CT, Liver 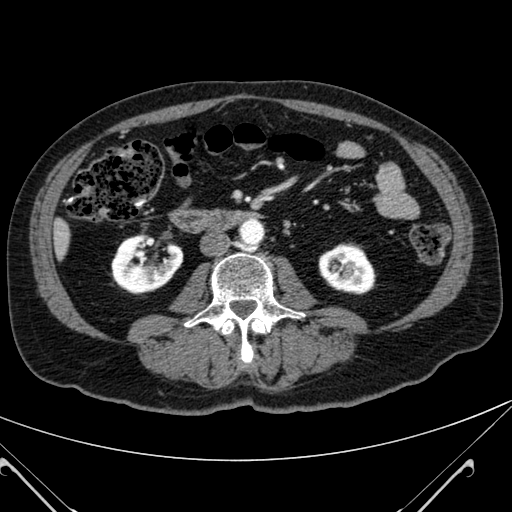
Kidney at 112,236,182,292; 320,246,373,292.
Liver at 53,222,69,255.